FLAIR MR image.
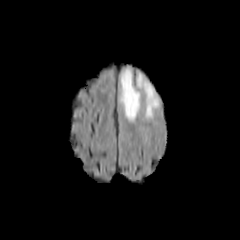
T1-weighted MR.
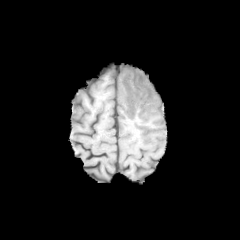
Post-contrast T1-weighted magnetic resonance.
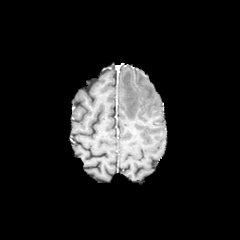
T2-weighted MRI.
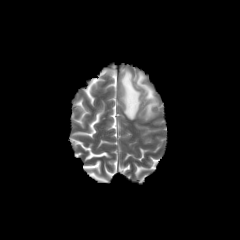
edema: {"x1": 120, "y1": 68, "x2": 140, "y2": 121}, {"x1": 136, "y1": 75, "x2": 159, "y2": 119}